Hippocampus. MR image. Slice 24/36. Image size 37x54.

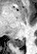 Posterior hippocampus: <bbox>11, 38, 24, 47</bbox>.